Brain, Slice 102 of 155
FLAIR MR image.
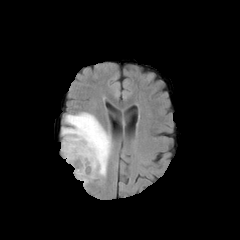
T1-weighted MR image.
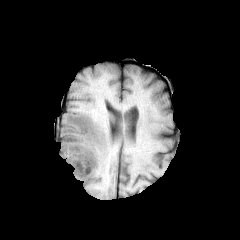
Post-contrast T1-weighted MR image.
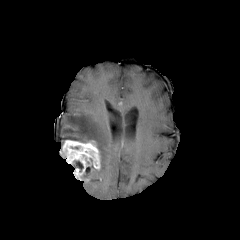
T2-weighted MR.
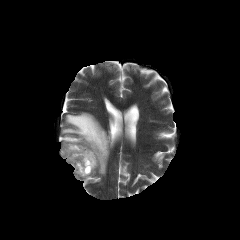
The edema appears at {"x1": 62, "y1": 112, "x2": 110, "y2": 175}. The enhancing tumor is at {"x1": 61, "y1": 139, "x2": 100, "y2": 183}.